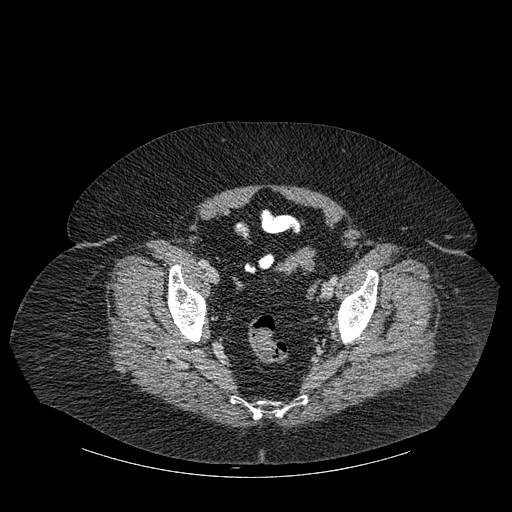

512x512 px. CT image. 3 bone regions are located at box=[168, 265, 205, 341]; box=[338, 270, 378, 343]; box=[231, 395, 307, 419].